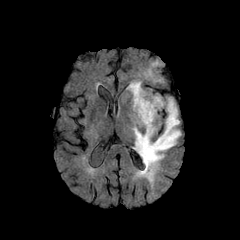
FLAIR MR.
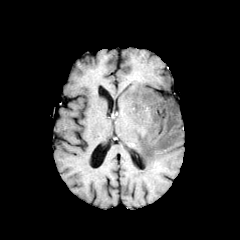
Same slice, T1-weighted MRI.
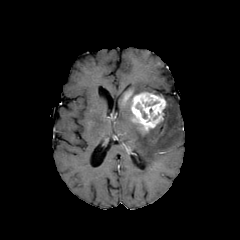
Post-contrast T1-weighted magnetic resonance.
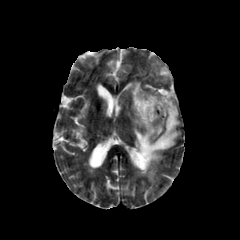
T2-weighted MRI of the same slice.
Head
The enhancing tumor is bounded by [131, 91, 167, 132]. 2 edema regions appear at [132, 96, 181, 181], [126, 82, 144, 95].